FLAIR MRI.
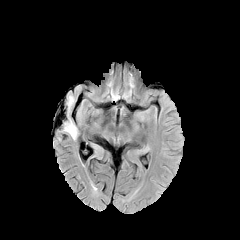
T1-weighted MRI.
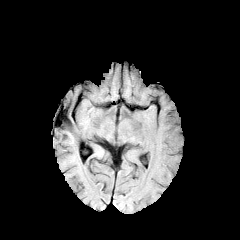
Post-contrast T1-weighted MRI.
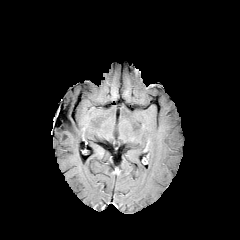
T2-weighted MR.
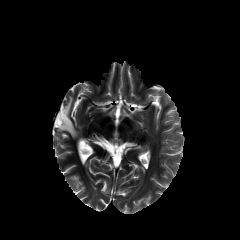
<segmentation>
  <edema>region(61, 96, 78, 139)</edema>
</segmentation>